Field of view 438 mm wide, 0.70 mm slice spacing. CT slice.

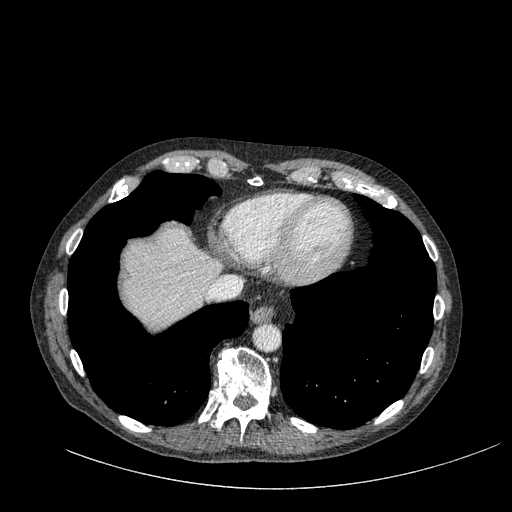

<segmentation>
  <liver>123, 226, 221, 327</liver>
</segmentation>